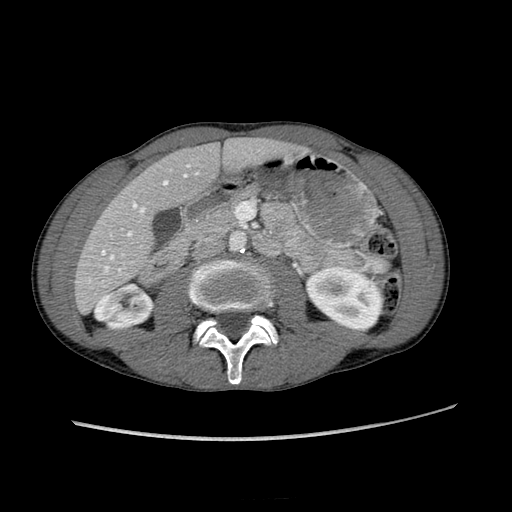

Liver, Computed tomography, 512x512
liver:
  - region(77, 137, 291, 302)
kidney:
  - region(95, 284, 151, 327)
  - region(307, 267, 380, 328)